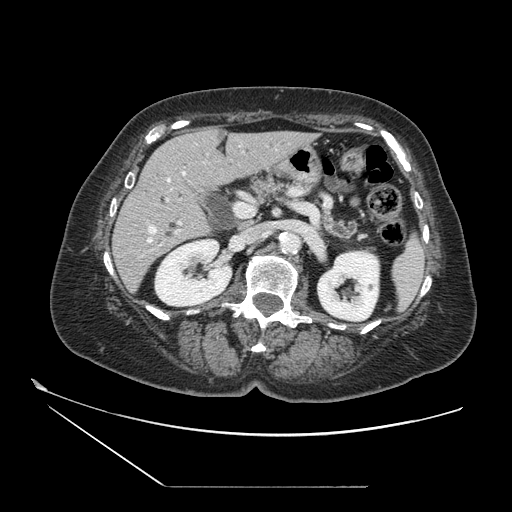
Abdomen. 512x512. CT scan slice.
Pancreas — box=[249, 177, 285, 197]; box=[323, 212, 355, 237].